FLAIR magnetic resonance.
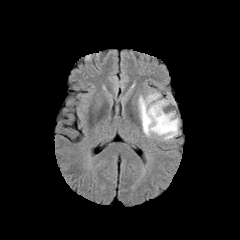
T1-weighted MR.
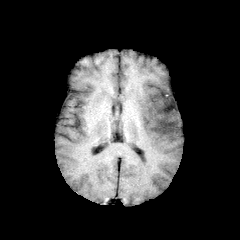
Post-contrast T1-weighted MRI.
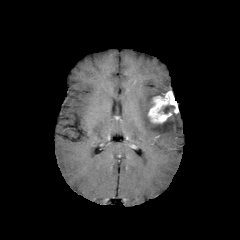
T2-weighted MR.
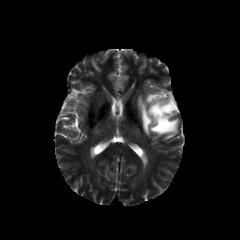
240x240.
The edema lies within [x1=138, y1=91, x2=179, y2=140]. The enhancing tumor is at [x1=147, y1=91, x2=177, y2=123]. The non-enhancing tumor core is located at [x1=163, y1=105, x2=174, y2=113].